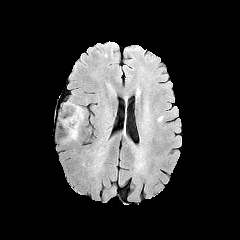
FLAIR MRI.
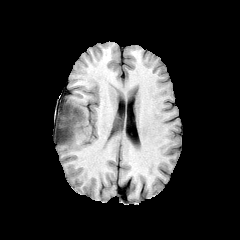
T1-weighted MR image of the same slice.
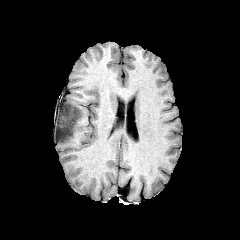
Post-contrast T1-weighted magnetic resonance.
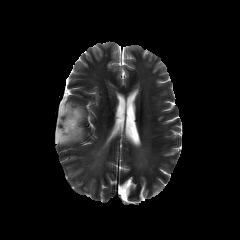
T2-weighted MR of the same slice.
Non-enhancing tumor core: bounding box x1=58 y1=108 x2=83 y2=141.
Edema: bounding box x1=58 y1=103 x2=74 y2=119.